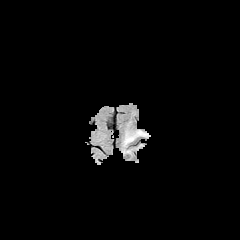
FLAIR MR image.
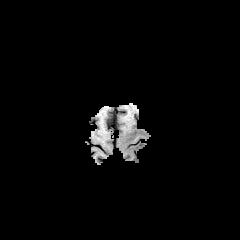
T1-weighted MR image.
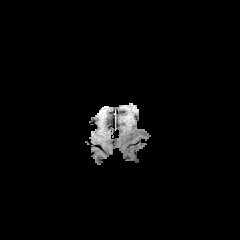
Post-contrast T1-weighted magnetic resonance.
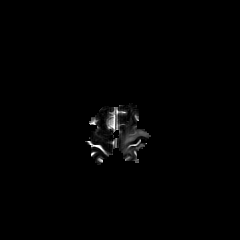
T2-weighted MR.
240x240. Head.
The edema is at 125 132 143 143.